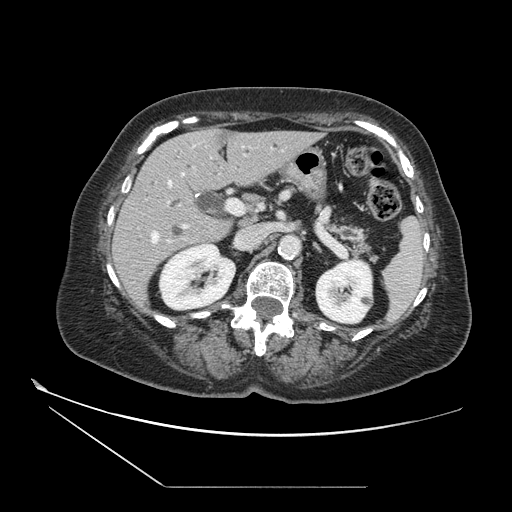
CT | Abdomen
{
  "pancreas": [
    "332, 227, 372, 258"
  ]
}